Brain.
FLAIR MR.
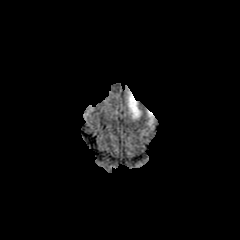
T1-weighted magnetic resonance.
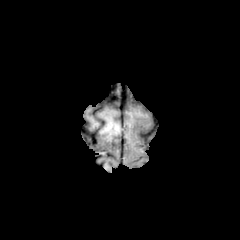
Post-contrast T1-weighted MR.
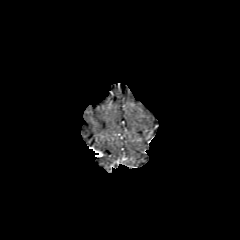
T2-weighted MRI.
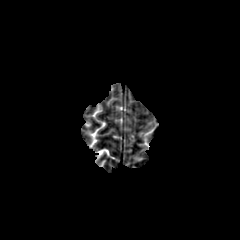
{"edema": ["left=128, top=94, right=139, bottom=117"]}